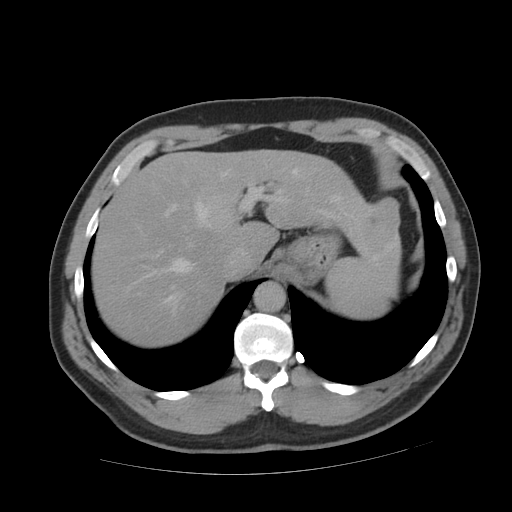 Image size 512x512, CT image, Abdomen
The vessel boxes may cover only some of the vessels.
{"hepatic_vessel": [{"x1": 273, "y1": 197, "x2": 288, "y2": 201}, {"x1": 292, "y1": 168, "x2": 301, "y2": 177}, {"x1": 168, "y1": 295, "x2": 176, "y2": 303}, {"x1": 195, "y1": 202, "x2": 210, "y2": 226}, {"x1": 158, "y1": 250, "x2": 162, "y2": 254}, {"x1": 332, "y1": 196, "x2": 339, "y2": 200}, {"x1": 135, "y1": 269, "x2": 161, "y2": 282}, {"x1": 166, "y1": 258, "x2": 194, "y2": 275}, {"x1": 166, "y1": 205, "x2": 175, "y2": 214}, {"x1": 277, "y1": 190, "x2": 282, "y2": 193}], "liver_tumor": [{"x1": 360, "y1": 201, "x2": 399, "y2": 252}]}